Slice 41/89; Abdomen; CT

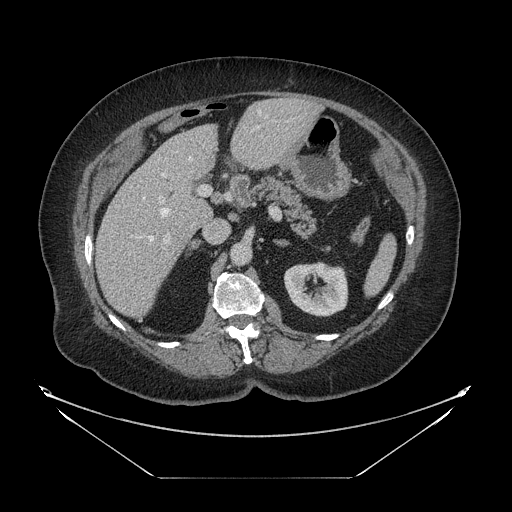

<segmentation>
  <pancreas><box>252,176,316,238</box></pancreas>
</segmentation>